Abdomen | CT image
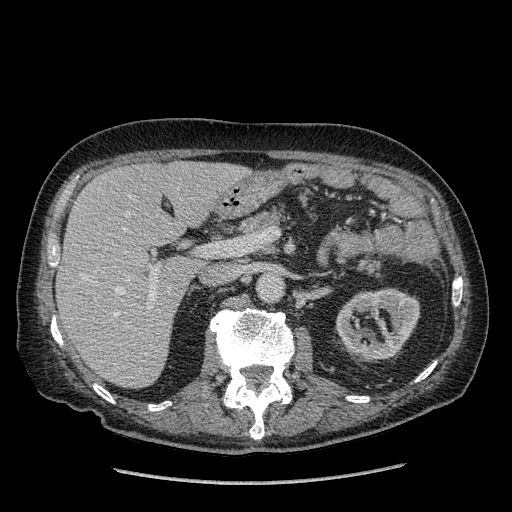 The liver is at bbox=[56, 161, 250, 387]. The kidney is located at bbox=[336, 289, 419, 360].